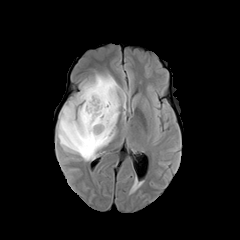
FLAIR MR.
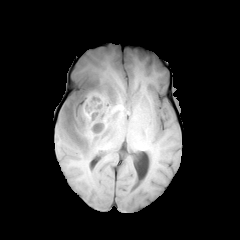
Same slice, T1-weighted MRI.
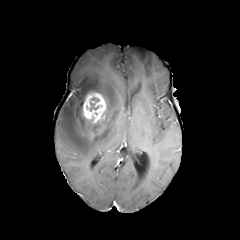
Post-contrast T1-weighted magnetic resonance.
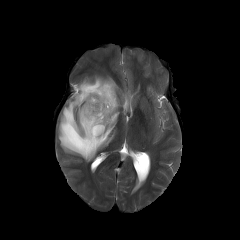
T2-weighted magnetic resonance of the same slice.
Head, 240x240 px
The edema is at l=55, t=74, r=130, b=161. The non-enhancing tumor core is bounded by l=89, t=97, r=99, b=111. The enhancing tumor is at l=83, t=93, r=105, b=122.